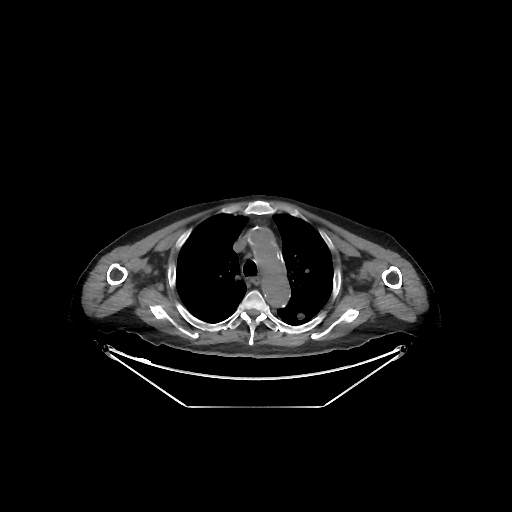
Chest, Image size 512x512, CT image
10 bone regions appear at box(107, 263, 127, 285); box(382, 266, 401, 288); box(150, 305, 172, 321); box(168, 273, 175, 286); box(311, 308, 358, 338); box(244, 201, 273, 214); box(176, 304, 198, 325); box(333, 273, 340, 296); box(180, 328, 198, 338); box(228, 290, 323, 344). 3 lung regions appear at box(243, 260, 257, 276); box(176, 213, 248, 323); box(272, 213, 333, 325).